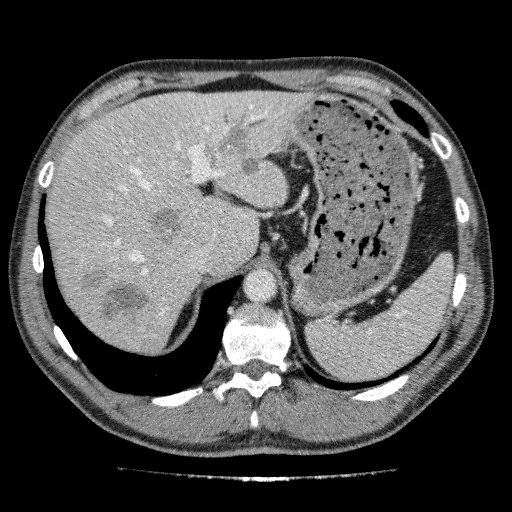

CT image. Focal liver lesion: bounding box rect(239, 157, 260, 175); rect(100, 280, 151, 323); rect(147, 206, 185, 245); rect(77, 267, 109, 291); rect(215, 114, 257, 155).
Liver: bounding box rect(47, 89, 312, 352).